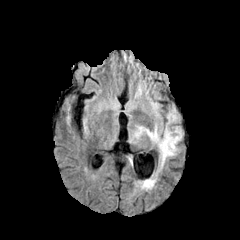
FLAIR magnetic resonance.
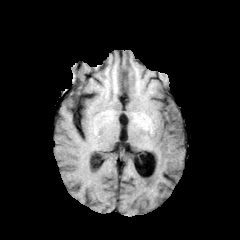
Same slice, T1-weighted MR.
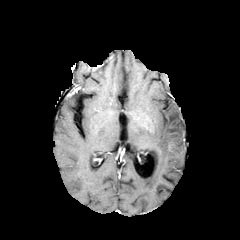
Post-contrast T1-weighted MR image.
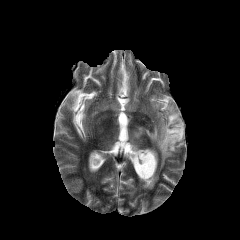
T2-weighted MR.
Brain. Image size 240x240.
- edema: [x1=134, y1=86, x2=142, y2=97], [x1=131, y1=96, x2=183, y2=169], [x1=139, y1=172, x2=158, y2=190]